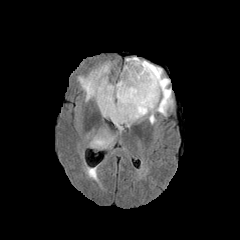
FLAIR MR.
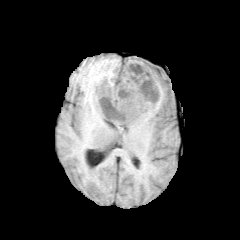
T1-weighted magnetic resonance.
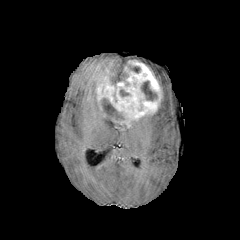
Same slice, post-contrast T1-weighted MR.
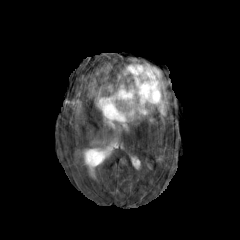
T2-weighted MR image.
enhancing tumor: x1=95 y1=60 x2=162 y2=127 | edema: x1=78 y1=61 x2=111 y2=106, x1=118 y1=57 x2=173 y2=124, x1=91 y1=129 x2=116 y2=148, x1=115 y1=124 x2=125 y2=133 | non-enhancing tumor core: x1=141 y1=81 x2=157 y2=101, x1=129 y1=66 x2=141 y2=73, x1=120 y1=89 x2=131 y2=97, x1=100 y1=99 x2=124 y2=120